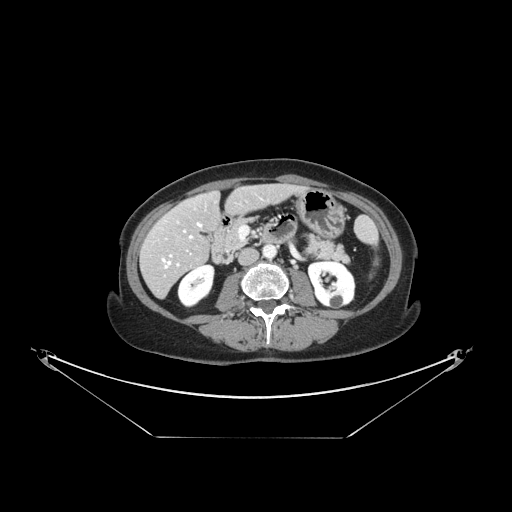 CT slice

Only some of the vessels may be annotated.
The hepatic vessel is located at box(198, 223, 200, 225).